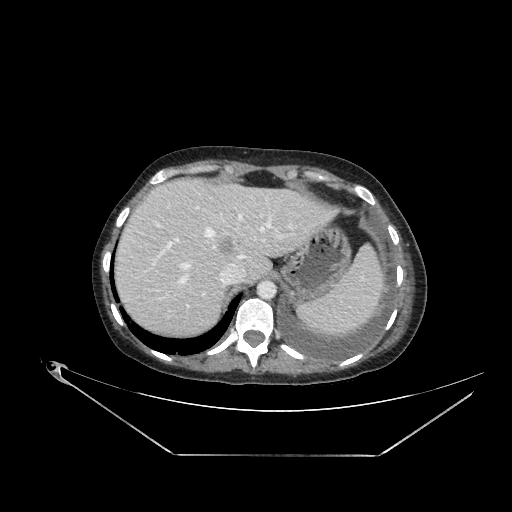
CT slice
liver: [121, 180, 328, 330] | liver lesion: [216, 236, 236, 253]